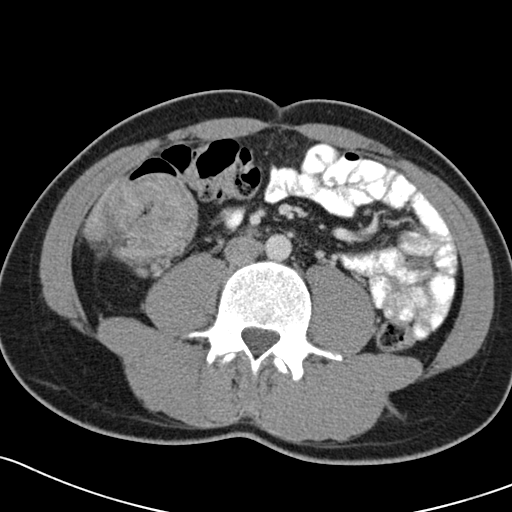 CT scan slice. 512x512 px.
Colon tumor at x1=109 y1=175 x2=196 y2=263.